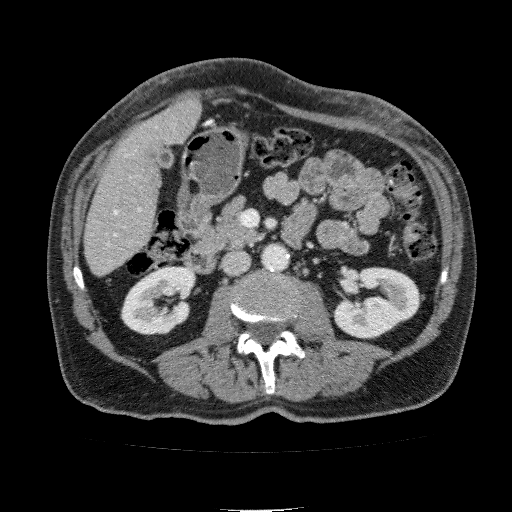 CT image
Kidney: 122 267 194 333, 334 268 418 337.
Liver: 86 98 201 274.